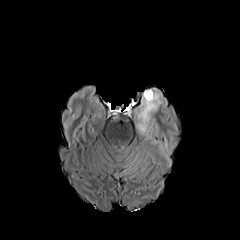
FLAIR magnetic resonance.
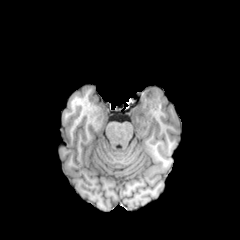
T1-weighted MRI.
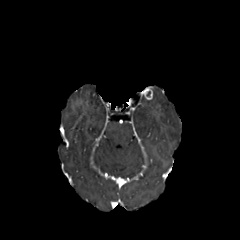
Post-contrast T1-weighted magnetic resonance of the same slice.
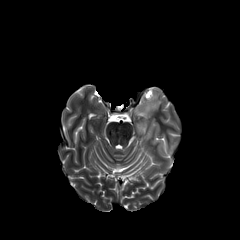
T2-weighted magnetic resonance.
Edema — bbox(132, 92, 163, 146).
Enhancing tumor — bbox(143, 88, 152, 99).